Field of view 385 mm wide, 1.50 mm slice spacing, CT
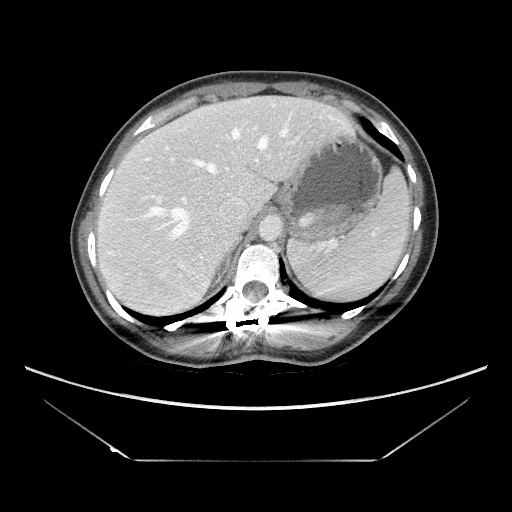 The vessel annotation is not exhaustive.
Segmented structures:
- hepatic vessel: [x1=234, y1=130, x2=237, y2=137], [x1=220, y1=211, x2=222, y2=214], [x1=184, y1=199, x2=186, y2=202], [x1=200, y1=162, x2=217, y2=174], [x1=281, y1=131, x2=284, y2=136], [x1=257, y1=137, x2=267, y2=150], [x1=232, y1=197, x2=243, y2=204], [x1=147, y1=206, x2=190, y2=239]